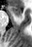

Hippocampus, Magnetic resonance

Anterior hippocampus: box=[8, 6, 22, 16].